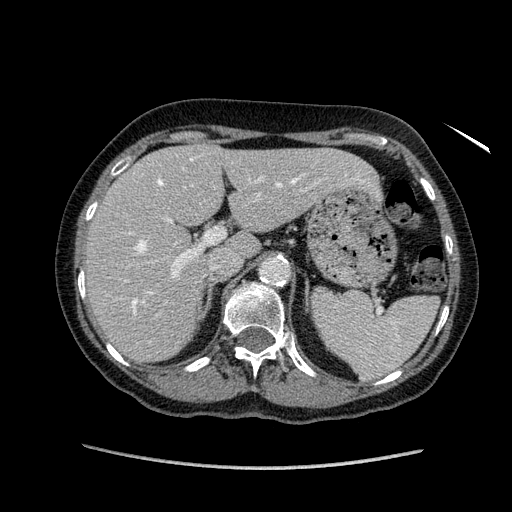 CT

liver: (left=85, top=145, right=375, bottom=360)